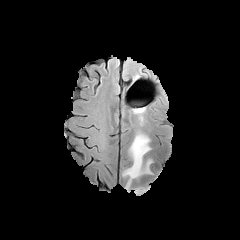
FLAIR MR.
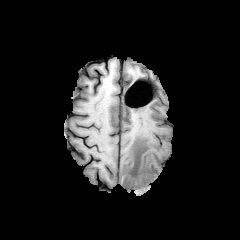
T1-weighted MR.
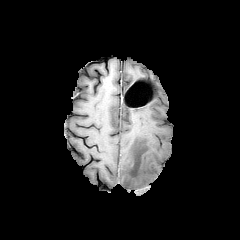
Same slice, post-contrast T1-weighted MR.
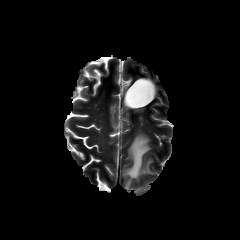
Same slice, T2-weighted MR image.
240x240 px. Brain.
The edema lies within 122, 133, 151, 189.